CT slice | Image width 471 mm 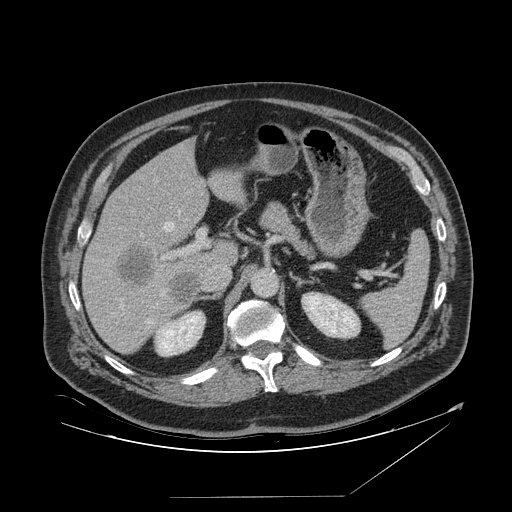

The spleen is bounded by [x1=361, y1=232, x2=429, y2=347].